Computed tomography. Slice index 261.
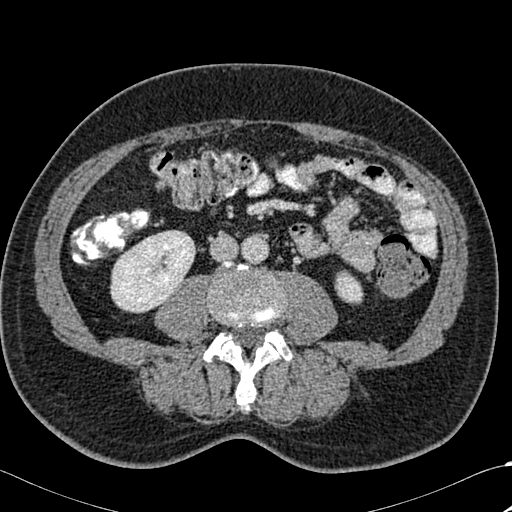

Annotated regions:
• bone: l=203, t=262, r=291, b=409
• kidney: l=337, t=277, r=361, b=301; l=111, t=231, r=194, b=311